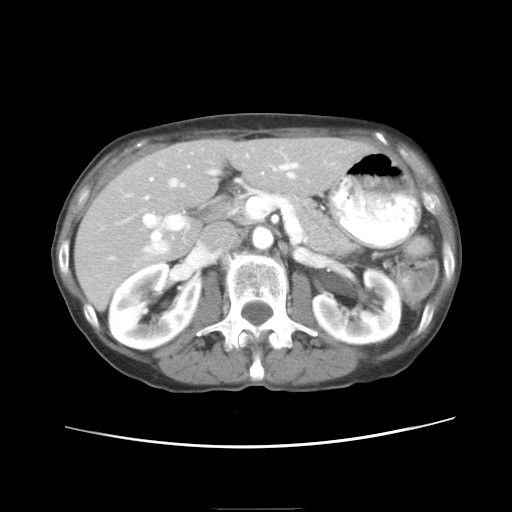
Abdomen; CT; 512x512
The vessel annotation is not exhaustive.
9 hepatic vessel regions are bounded by x1=145 y1=195 x2=148 y2=198, x1=169 y1=178 x2=183 y2=185, x1=272 y1=167 x2=274 y2=169, x1=142 y1=213 x2=156 y2=226, x1=280 y1=162 x2=296 y2=177, x1=185 y1=225 x2=187 y2=227, x1=144 y1=231 x2=166 y2=252, x1=164 y1=215 x2=171 y2=222, x1=245 y1=154 x2=247 y2=156.